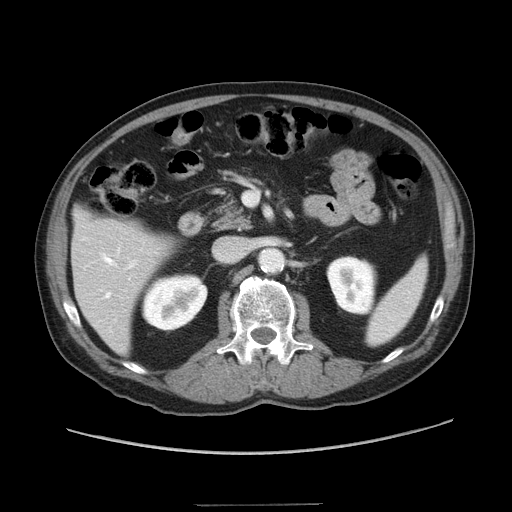

Computed tomography. 512x512 px.

Pancreas — [214, 200, 250, 230].